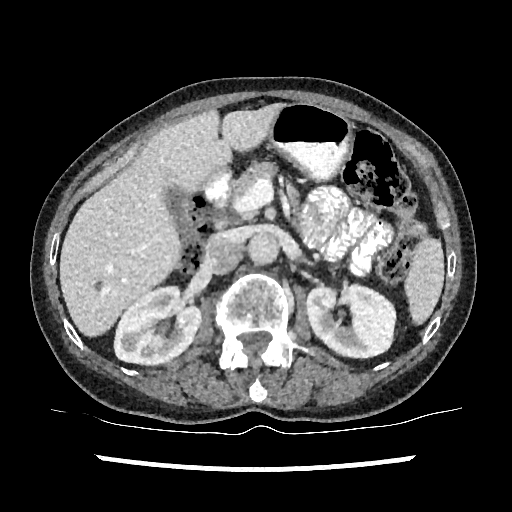
CT scan slice
Liver at <box>62,104,282,335</box>.
Kidney at <box>114,287,200,363</box>, <box>307,287,395,357</box>.
Focal liver lesion at <box>95,282,102,290</box>.